FLAIR MR.
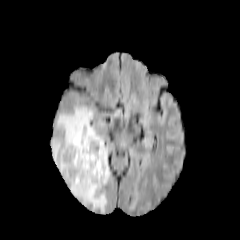
T1-weighted magnetic resonance.
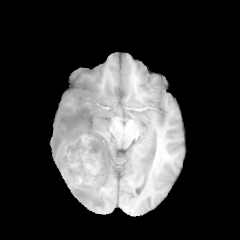
Post-contrast T1-weighted MR image.
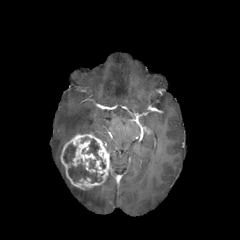
T2-weighted MR.
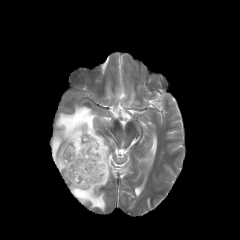
Brain
2 non-enhancing tumor core regions appear at (63,142,103,183), (87,139,98,159). The edema lies within (51,105,109,212). The enhancing tumor lies within (60,133,110,190).